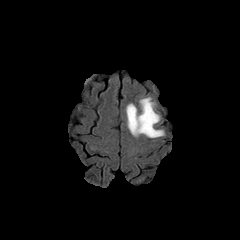
FLAIR MR image.
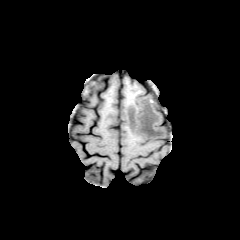
Same slice, T1-weighted MRI.
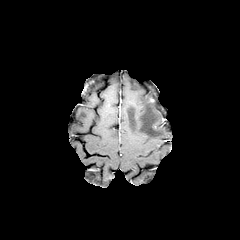
Post-contrast T1-weighted MR image.
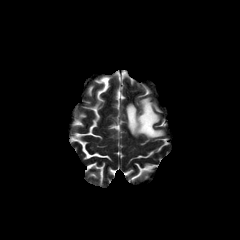
T2-weighted MR image of the same slice.
Head
Edema — l=126, t=97, r=164, b=138.